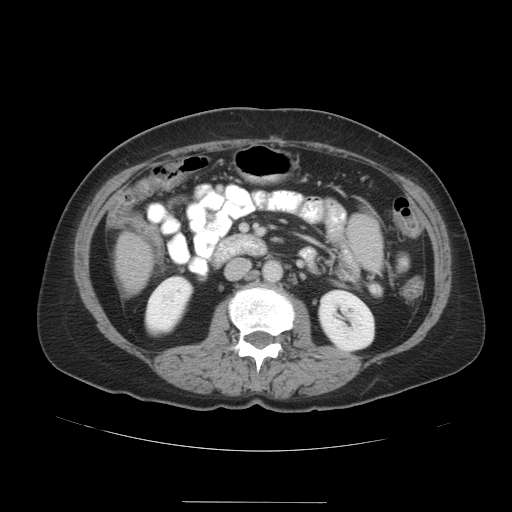

Abdomen. Computed tomography.
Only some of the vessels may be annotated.
2 hepatic vessel regions are located at x1=120, y1=237, x2=122, y2=240; x1=121, y1=276, x2=124, y2=278.